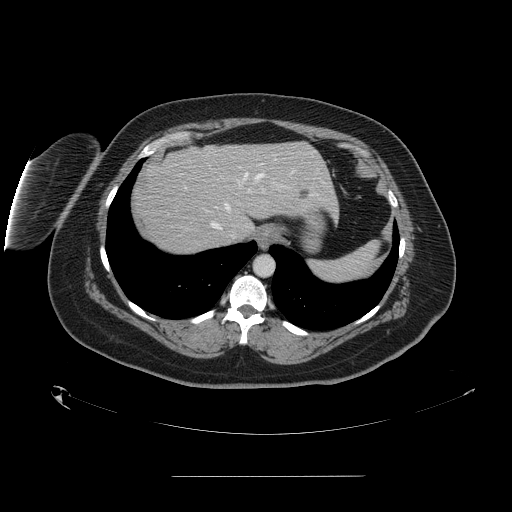 CT. Abdomen.

Spleen at (309,243,378,283).